Brain.
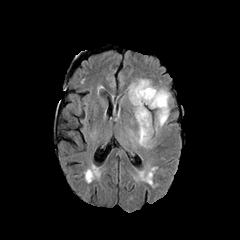
FLAIR MR.
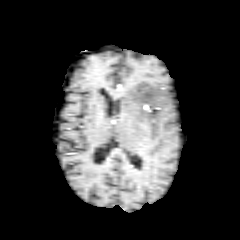
T1-weighted MR image.
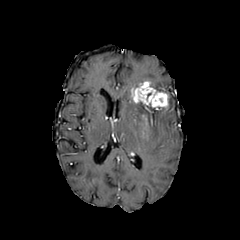
Post-contrast T1-weighted MR image.
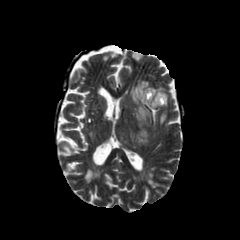
Same slice, T2-weighted MRI.
Segmented structures:
* enhancing tumor: (left=132, top=82, right=167, bottom=106)
* edema: (left=148, top=104, right=169, bottom=126), (left=128, top=79, right=169, bottom=146)